240x240 px | Brain
FLAIR MR image.
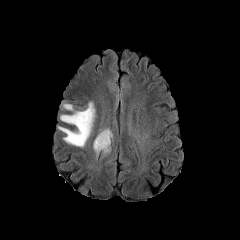
T1-weighted MR.
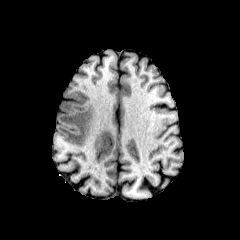
Post-contrast T1-weighted magnetic resonance.
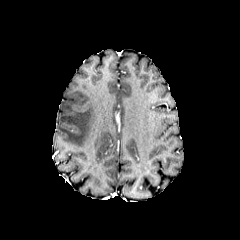
T2-weighted MR image.
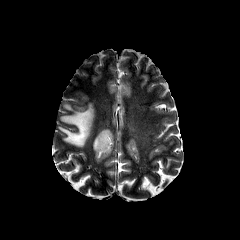
Edema = (left=59, top=102, right=94, bottom=146), (left=93, top=129, right=112, bottom=156).